Field of view 240 mm wide, 1.00 mm slice spacing, Head
FLAIR MRI.
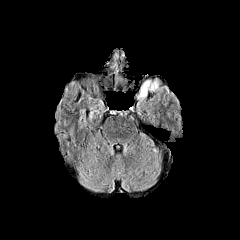
T1-weighted MR image.
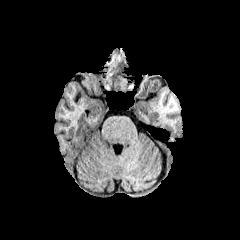
Post-contrast T1-weighted MRI.
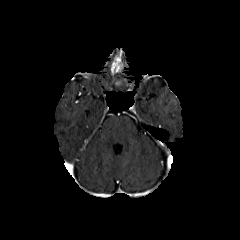
T2-weighted MR image.
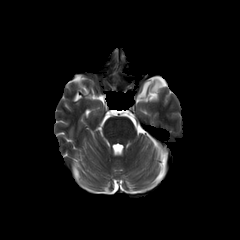
Edema: 150,78,160,91; 136,80,152,98.
Enhancing tumor: 109,49,129,76.